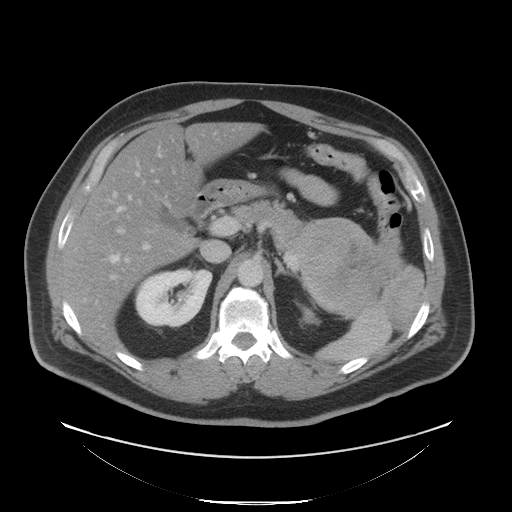 Abdomen. CT scan slice. 512x512.

pancreatic_tumor:
  - 293 218 396 314
pancreas:
  - 356 224 405 292
  - 234 200 331 252